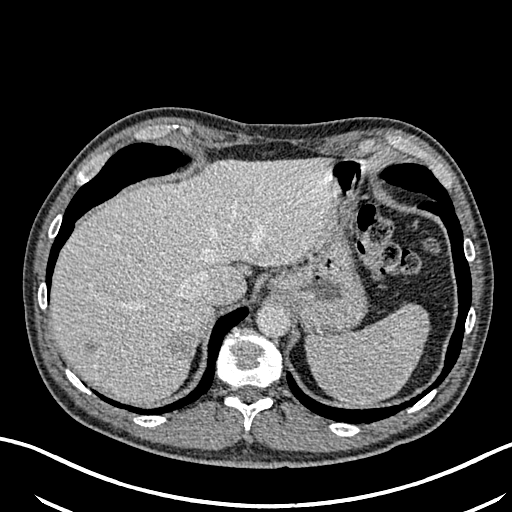
512x512 px, CT scan slice
focal liver lesion: box(167, 332, 190, 357); box(85, 341, 96, 351) | liver: box(50, 157, 337, 401)